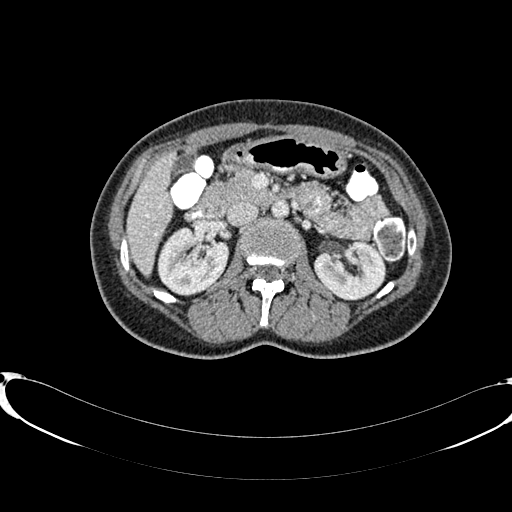
Image size 512x512; Computed tomography
2 kidney regions are located at x1=159 y1=228 x2=227 y2=293, x1=315 y1=243 x2=384 y2=298. The liver appears at x1=126 y1=152 x2=177 y2=274.